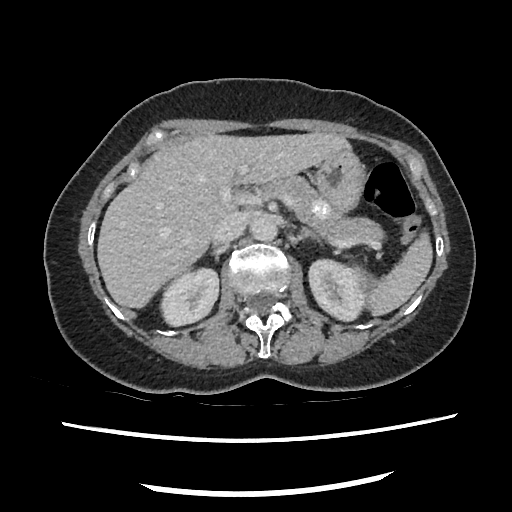

Abdomen | CT
Segmented structures:
* pancreas: 258, 176, 382, 239
* pancreatic tumor: 312, 200, 331, 220